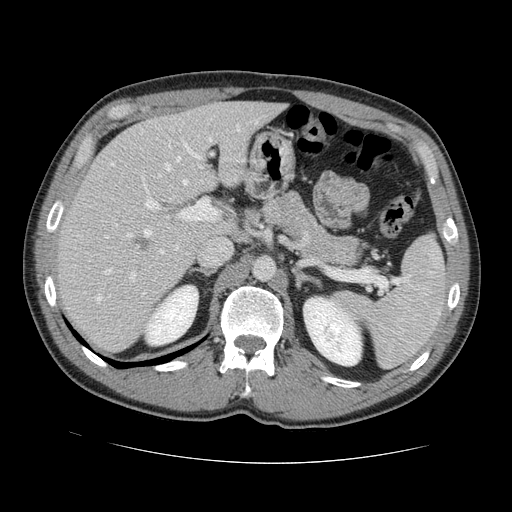
512x512. CT image.

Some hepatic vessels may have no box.
Top 15 of 22 hepatic vessel regions at 197,164,202,168; 94,293,101,301; 141,173,144,179; 165,164,169,170; 130,272,134,282; 180,138,201,162; 177,156,180,160; 110,162,114,165; 253,119,258,124; 127,229,132,237; 183,180,187,184; 104,269,110,273; 208,137,211,141; 236,124,239,130; 144,229,150,236.
Liver tumor at 133,238,151,251.